Liver, Slice 55/127, Image size 512x512, Field of view 360x360 mm, CT

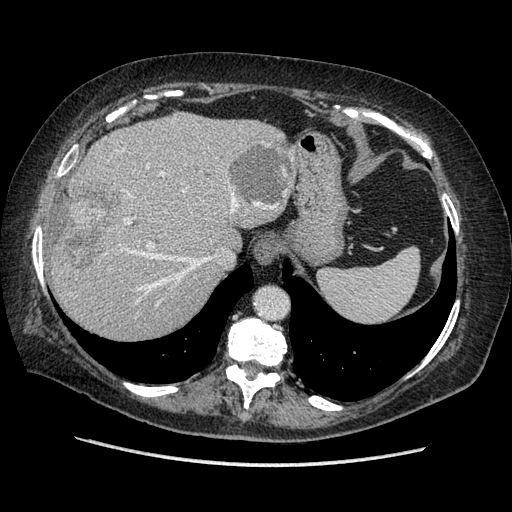

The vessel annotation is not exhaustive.
Hepatic vessel at [x1=125, y1=219, x2=131, y2=223], [x1=232, y1=199, x2=235, y2=212], [x1=128, y1=193, x2=131, y2=195], [x1=123, y1=243, x2=169, y2=258], [x1=137, y1=257, x2=207, y2=290], [x1=161, y1=172, x2=163, y2=174].
Liver tumor at [x1=61, y1=189, x2=124, y2=270].